CT scan slice; Slice 72 of 105; Abdomen 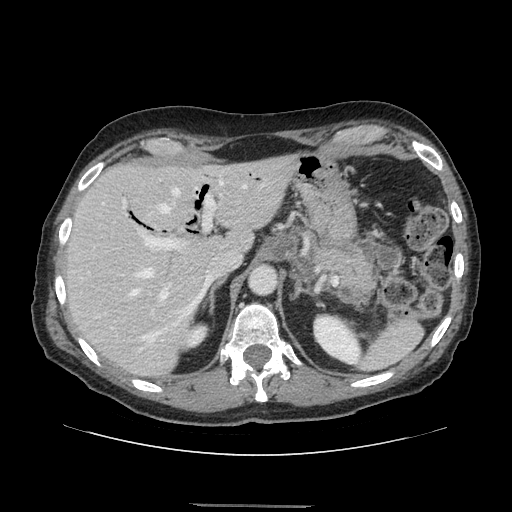 pancreas: [x1=312, y1=242, x2=373, y2=297]